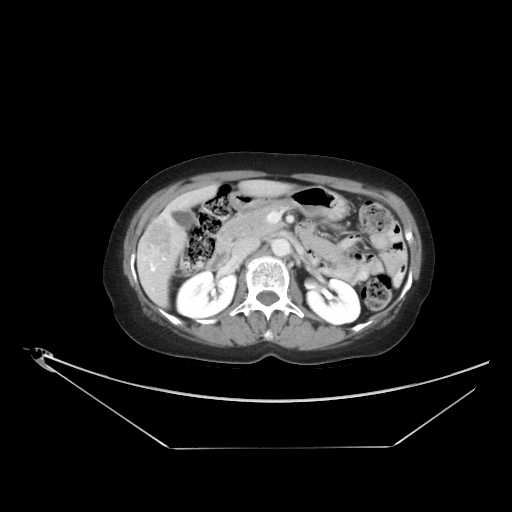

CT scan slice
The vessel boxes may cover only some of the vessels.
Segmented structures:
* liver tumor: bbox(139, 215, 177, 264)